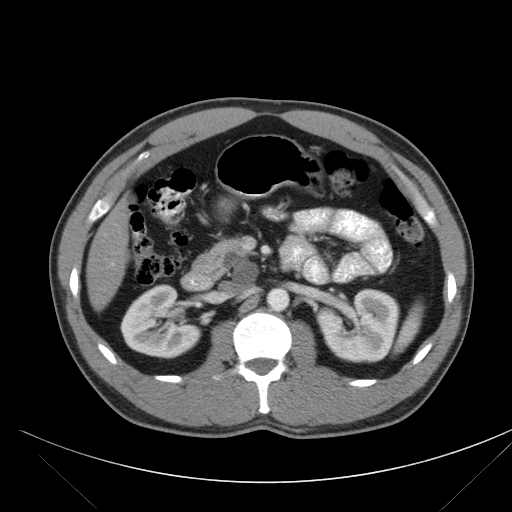
CT
Findings:
• pancreas: x1=202, y1=236, x2=259, y2=282
• pancreatic tumor: x1=224, y1=250, x2=257, y2=287